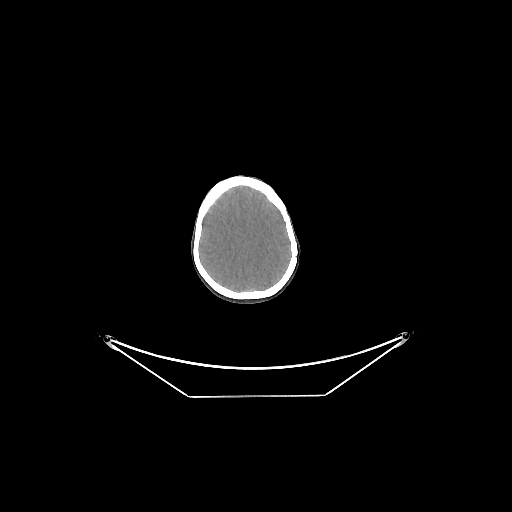
Head; Computed tomography
The brain is located at x1=199, y1=186, x2=291, y2=292.